Computed tomography, Slice index 27 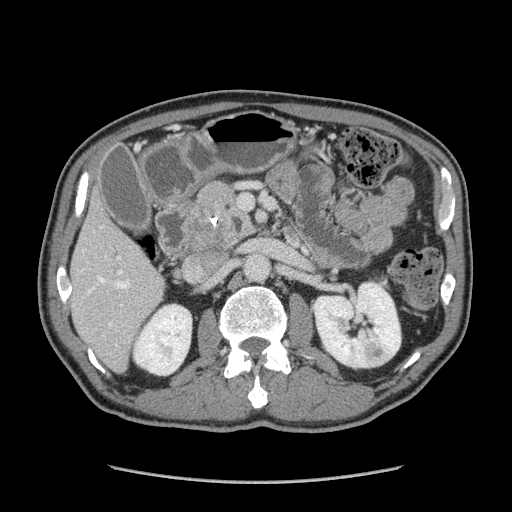

Pancreas — <bbox>181, 180, 254, 252</bbox>.